FLAIR MRI.
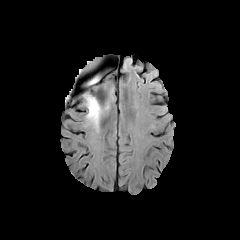
T1-weighted MR image.
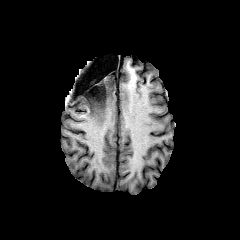
Post-contrast T1-weighted MRI.
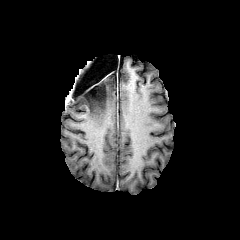
T2-weighted MRI.
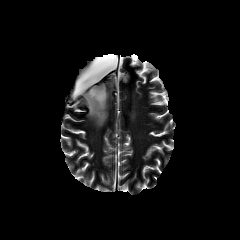
Head; Image size 240x240
non-enhancing tumor core: bbox(83, 76, 105, 109) | edema: bbox(97, 90, 106, 101); bbox(82, 96, 108, 129)